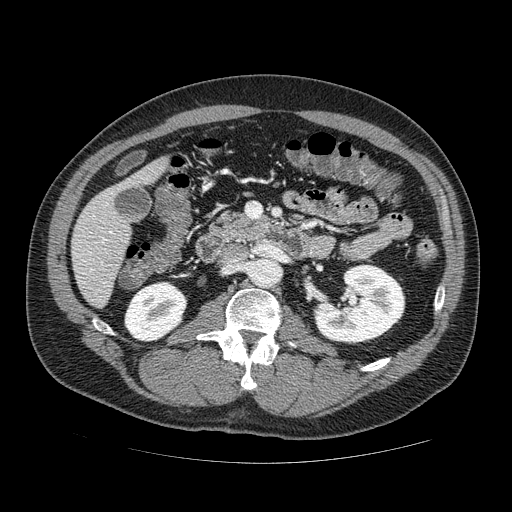 512x512 px, CT slice

pancreas: rect(218, 210, 275, 242)